FLAIR MR.
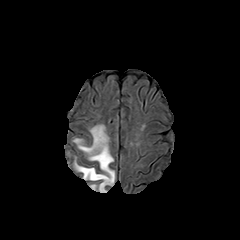
T1-weighted MRI.
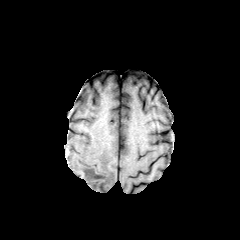
Post-contrast T1-weighted MR.
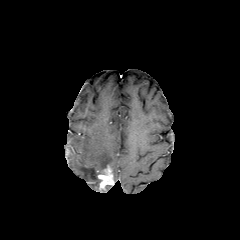
T2-weighted MRI.
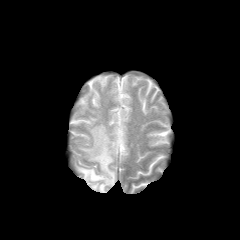
Head
enhancing tumor: box=[96, 168, 114, 191] | non-enhancing tumor core: box=[93, 170, 103, 187] | edema: box=[74, 124, 114, 191]